FLAIR MR.
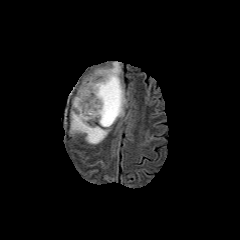
T1-weighted MRI.
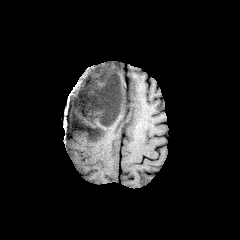
Post-contrast T1-weighted MRI.
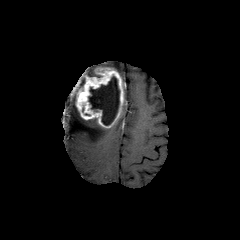
T2-weighted magnetic resonance.
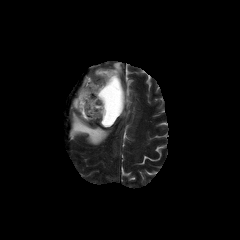
Brain. 240x240 px.
3 edema regions are located at l=112, t=61, r=122, b=76; l=69, t=97, r=111, b=144; l=120, t=88, r=130, b=117. The non-enhancing tumor core is at l=89, t=77, r=119, b=125. The enhancing tumor is bounded by l=74, t=66, r=128, b=128.